Brain.
FLAIR magnetic resonance.
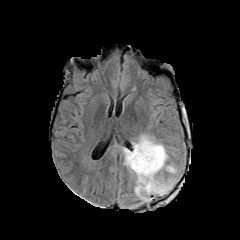
T1-weighted magnetic resonance.
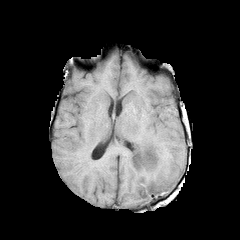
Post-contrast T1-weighted MR image.
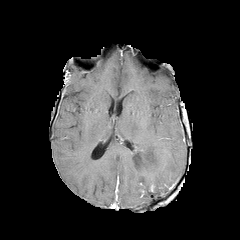
T2-weighted MR.
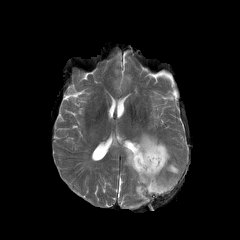
Segmented structures:
* edema: left=122, top=134, right=179, bottom=203
* non-enhancing tumor core: left=150, top=183, right=168, bottom=191